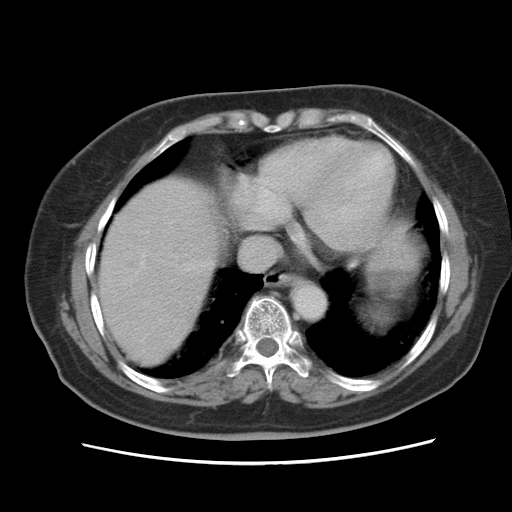
CT scan slice
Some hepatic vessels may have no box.
{
  "hepatic_vessel": [
    "box(201, 264, 205, 265)"
  ]
}